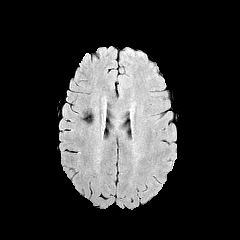
FLAIR MR image.
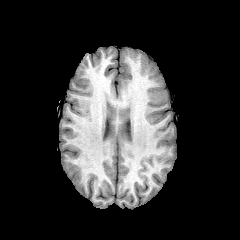
T1-weighted MR.
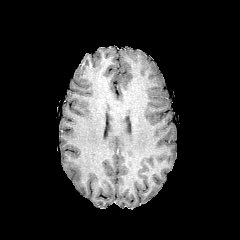
Post-contrast T1-weighted MR.
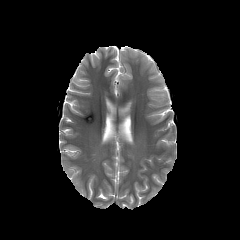
T2-weighted MR of the same slice.
<segmentation>
  <edema><box>123,48,143,57</box></edema>
</segmentation>